Head. Slice index 122.
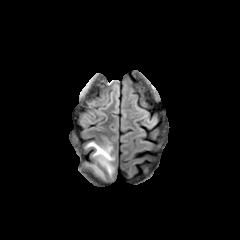
FLAIR MRI.
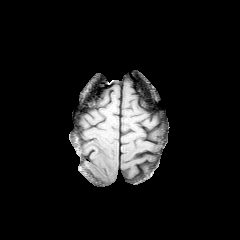
T1-weighted MR of the same slice.
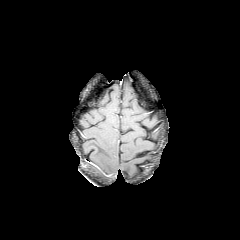
Same slice, post-contrast T1-weighted MR image.
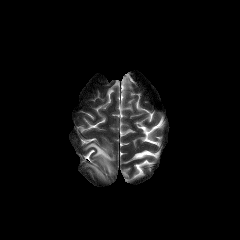
T2-weighted MR image.
2 edema regions are located at (86,141,114,175), (92,165,104,177).